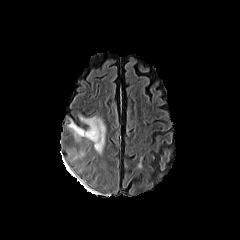
FLAIR MR.
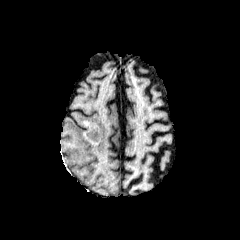
Same slice, T1-weighted MR.
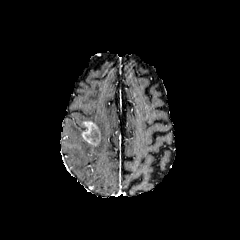
Post-contrast T1-weighted magnetic resonance of the same slice.
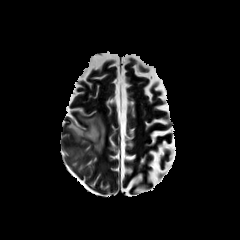
T2-weighted MR image.
Brain
Segmented structures:
• edema: [x1=78, y1=114, x2=106, y2=154], [x1=68, y1=118, x2=84, y2=141]
• enhancing tumor: [x1=81, y1=120, x2=100, y2=146]